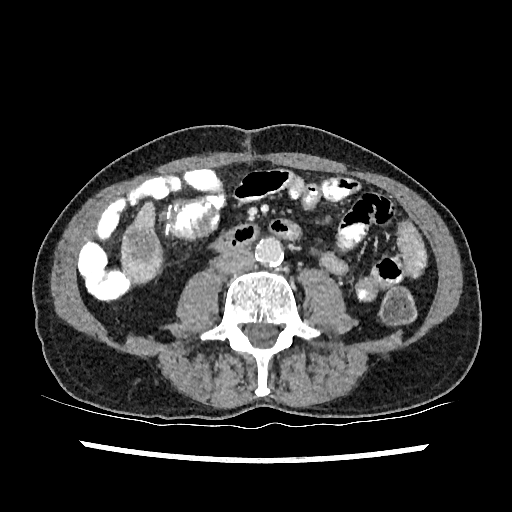
Liver. CT scan slice. Liver — left=122, top=202, right=160, bottom=281.
Hepatic lesion — left=127, top=229, right=157, bottom=261.